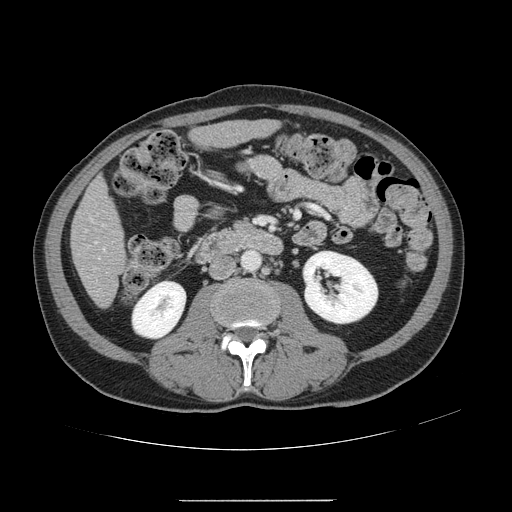
CT scan slice | Liver | 512x512
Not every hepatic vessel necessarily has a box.
Hepatic vessel = box(103, 249, 104, 250); box(102, 224, 104, 225).